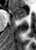 MRI slice | Hippocampus
The anterior hippocampus appears at x1=11, y1=5, x2=27, y2=19.